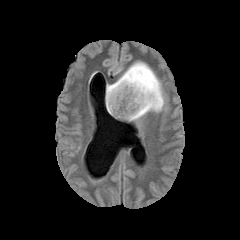
FLAIR MR image.
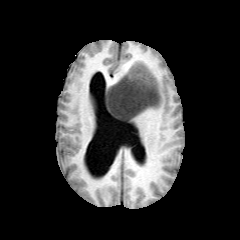
Same slice, T1-weighted MRI.
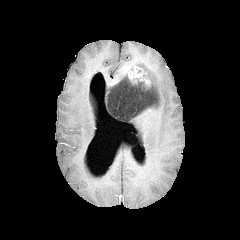
Same slice, post-contrast T1-weighted magnetic resonance.
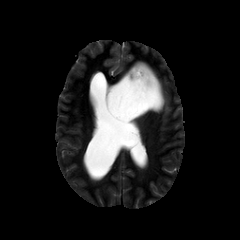
T2-weighted magnetic resonance.
Image size 240x240 | Head
* non-enhancing tumor core: {"x1": 105, "y1": 73, "x2": 160, "y2": 122}
* enhancing tumor: {"x1": 124, "y1": 64, "x2": 152, "y2": 89}
* edema: {"x1": 106, "y1": 59, "x2": 167, "y2": 122}